Image size 240x240, Slice index 81, Field of view 240 mm wide, 1.00 mm slice spacing, Head
FLAIR MR.
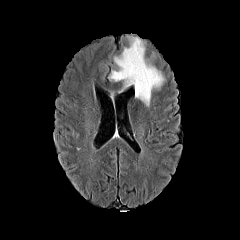
T1-weighted MR image.
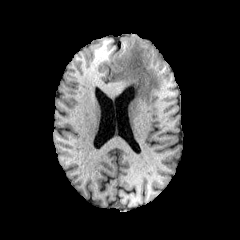
Post-contrast T1-weighted MR.
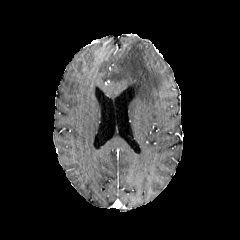
T2-weighted magnetic resonance.
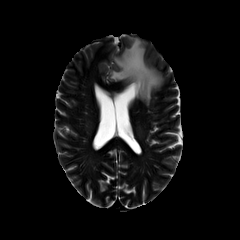
• edema: (109, 37, 163, 105)